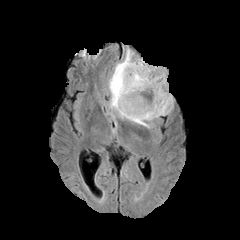
FLAIR MRI.
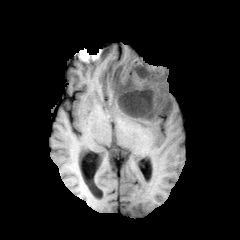
T1-weighted MR image.
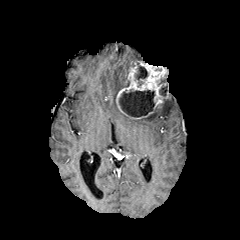
Post-contrast T1-weighted MR.
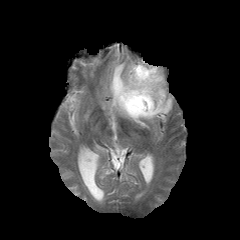
T2-weighted MR.
The enhancing tumor lies within <box>116,61,169,119</box>. 3 non-enhancing tumor core regions are bounded by <box>135,65,147,85</box>, <box>119,90,154,116</box>, <box>159,85,166,96</box>. 2 edema regions are bounded by <box>108,49,139,115</box>, <box>121,94,172,128</box>.